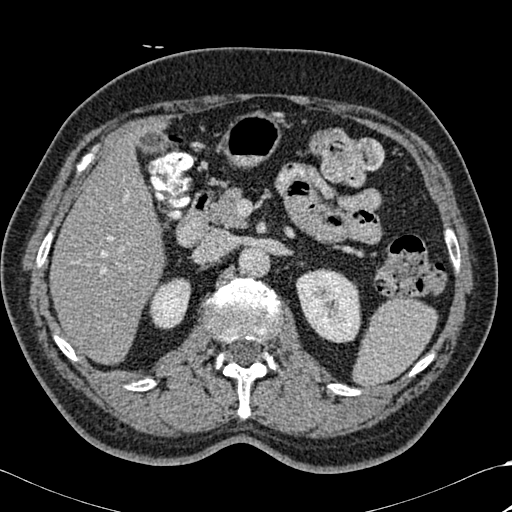
CT slice, Image size 512x512, Abdomen

Kidney: bounding box (left=152, top=280, right=189, bottom=327), (left=297, top=271, right=359, bottom=341).
Liver: bounding box (left=51, top=132, right=162, bottom=363).
Bone: bounding box (left=410, top=355, right=432, bottom=375), (left=446, top=230, right=459, bottom=268), (left=207, top=278, right=279, bottom=417), (left=128, top=379, right=155, bottom=390), (left=328, top=384, right=358, bottom=395), (left=55, top=336, right=76, bottom=360), (left=37, top=233, right=51, bottom=265).